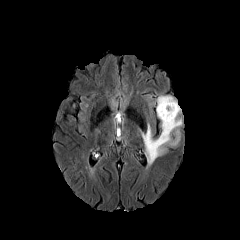
FLAIR MRI.
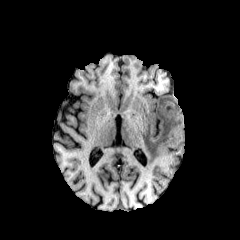
T1-weighted MR.
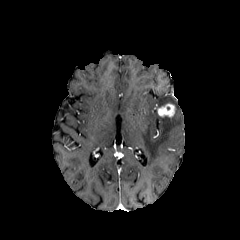
Post-contrast T1-weighted MR.
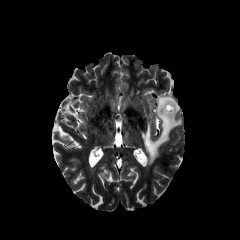
T2-weighted MR image of the same slice.
240x240 px.
{"edema": ["region(139, 94, 182, 166)"], "enhancing_tumor": ["region(158, 103, 176, 118)"]}